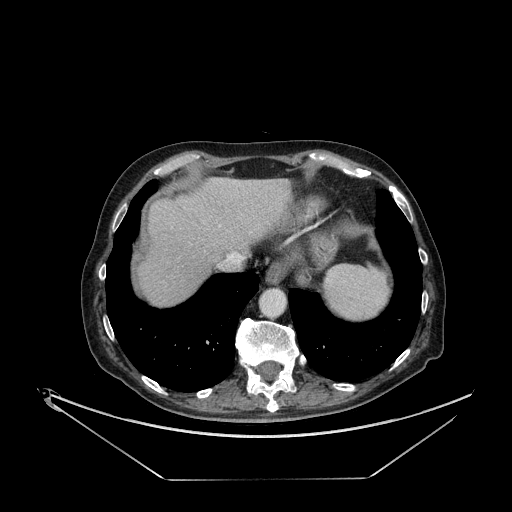 CT slice
The liver is located at [138,178,289,306].